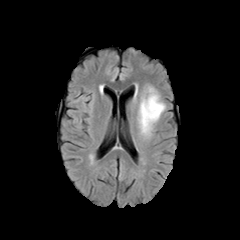
FLAIR MRI.
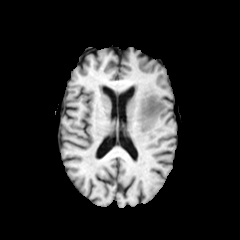
Same slice, T1-weighted MR image.
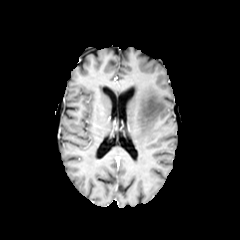
Same slice, post-contrast T1-weighted magnetic resonance.
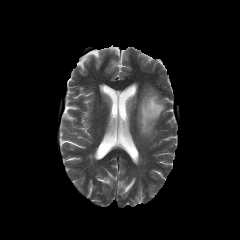
T2-weighted magnetic resonance.
The edema is located at (138,88,165,134).